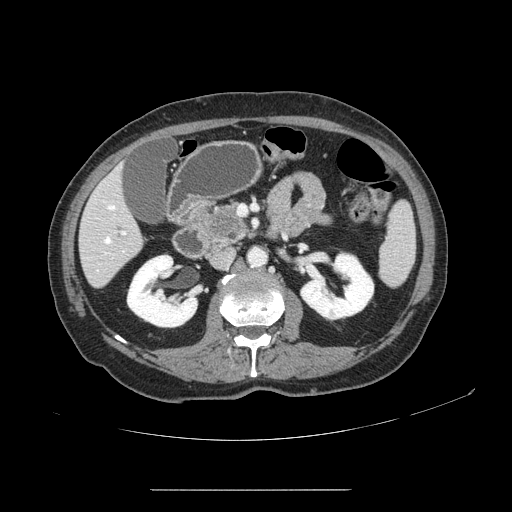

CT image; Abdomen; 512x512 px
<segmentation>
  <pancreas>197, 203, 249, 246</pancreas>
  <pancreatic_tumor>206, 211, 238, 237</pancreatic_tumor>
</segmentation>